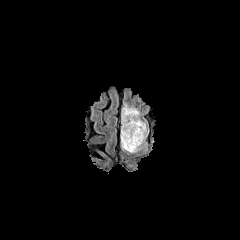
FLAIR magnetic resonance.
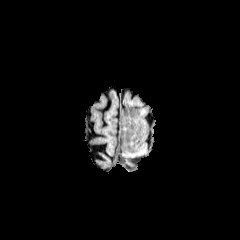
Same slice, T1-weighted MRI.
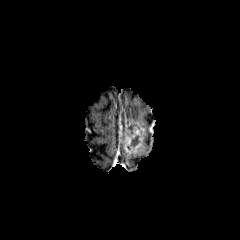
Same slice, post-contrast T1-weighted MR.
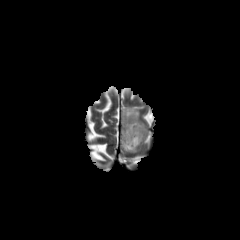
T2-weighted magnetic resonance.
Head.
- edema: [121,104,147,127]
- enhancing tumor: [120,118,147,154]
- non-enhancing tumor core: [127,123,139,133], [130,136,139,146]